Field of view 496x496 mm | Abdomen | Slice 18/41 | CT | 512x512
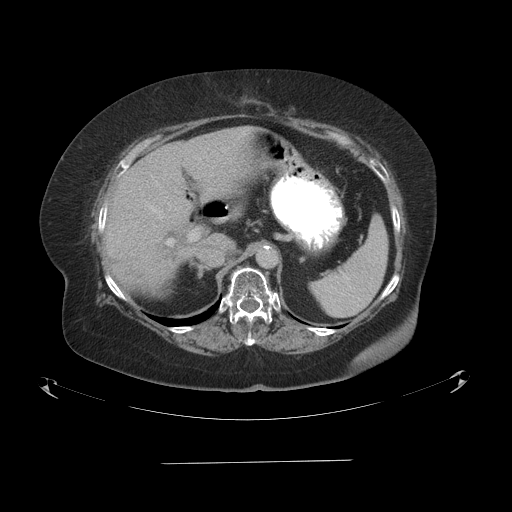 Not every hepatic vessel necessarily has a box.
Hepatic vessel at 189:231:197:240, 167:240:172:244, 152:208:155:210.